Image width 240 mm; Brain; Image size 240x240
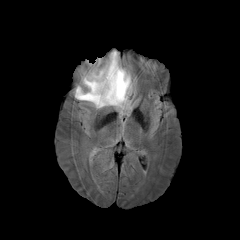
FLAIR MRI.
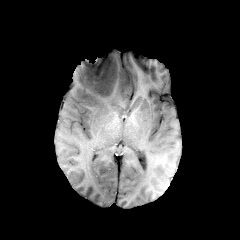
T1-weighted MR.
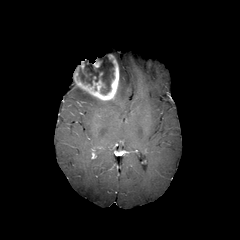
Post-contrast T1-weighted MR of the same slice.
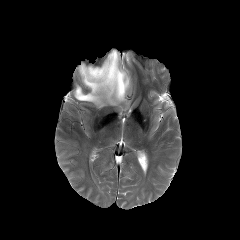
T2-weighted MR image.
The non-enhancing tumor core is at bbox=[77, 53, 116, 94]. The enhancing tumor is at bbox=[74, 59, 119, 101]. The edema appears at bbox=[73, 50, 135, 117].